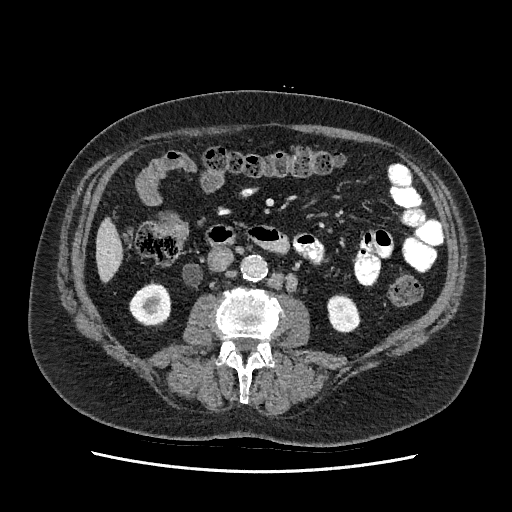
CT scan slice.

<segmentation>
  <kidney>l=328, t=297, r=358, b=331; l=130, t=285, r=169, b=324</kidney>
  <liver>l=96, t=219, r=120, b=282</liver>
</segmentation>